CT image; Field of view 360 mm wide, 0.80 mm slice spacing
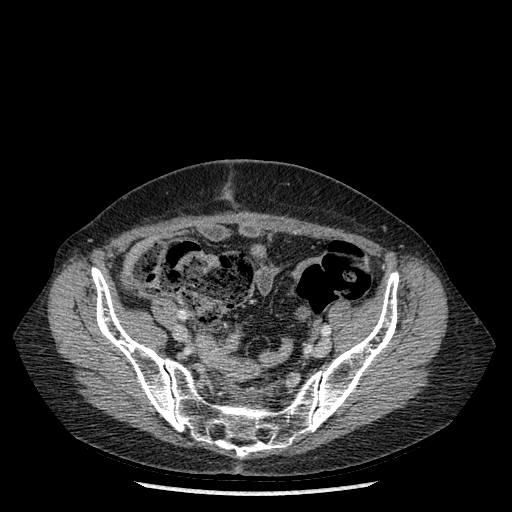 The bone appears at bbox=[91, 267, 398, 458].